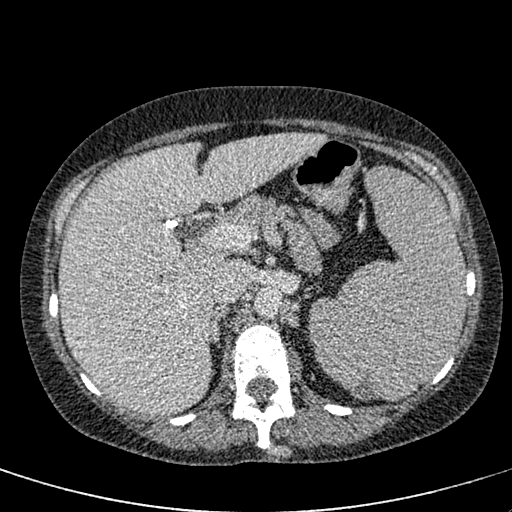 CT slice, 512x512, Abdomen

Liver: box(59, 134, 324, 414).